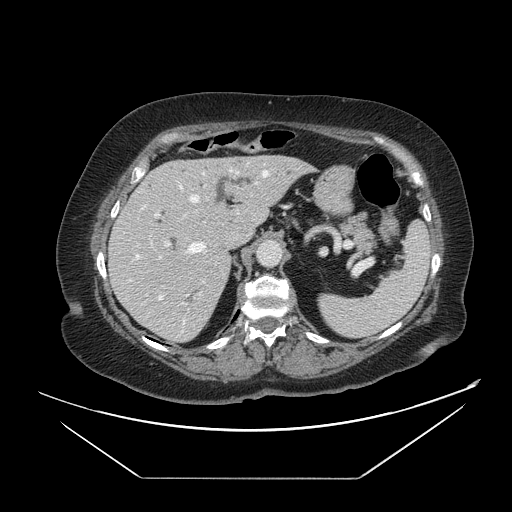

Abdomen; Computed tomography
The pancreas is at <box>341,214,378,251</box>.